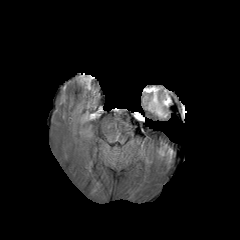
FLAIR MR image.
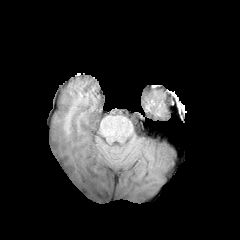
T1-weighted magnetic resonance.
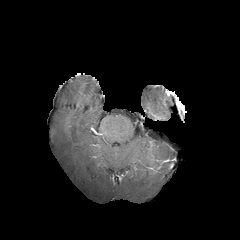
Post-contrast T1-weighted MR image.
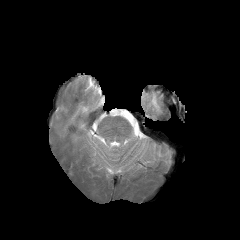
T2-weighted magnetic resonance.
2 edema regions are located at x1=158, y1=148, x2=171, y2=157; x1=144, y1=87, x2=169, y2=116.